Computed tomography | 512x512 | Abdomen
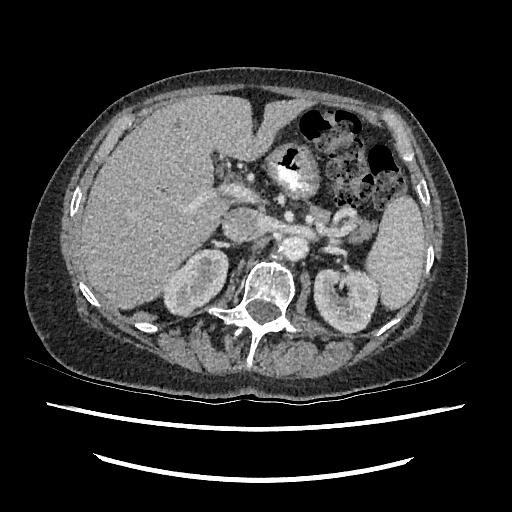 {
  "kidney": [
    {"x1": 314, "y1": 270, "x2": 377, "y2": 332},
    {"x1": 164, "y1": 250, "x2": 227, "y2": 315}
  ],
  "liver": [
    {"x1": 83, "y1": 95, "x2": 314, "y2": 307}
  ]
}